CT scan slice 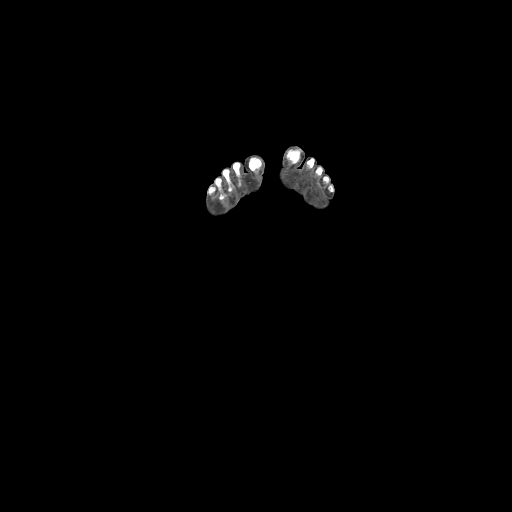 Annotated regions:
• bone: bbox(307, 158, 314, 167); bbox(287, 149, 300, 163); bbox(215, 178, 221, 190); bbox(249, 158, 261, 171); bbox(233, 162, 239, 176); bbox(223, 169, 231, 191)